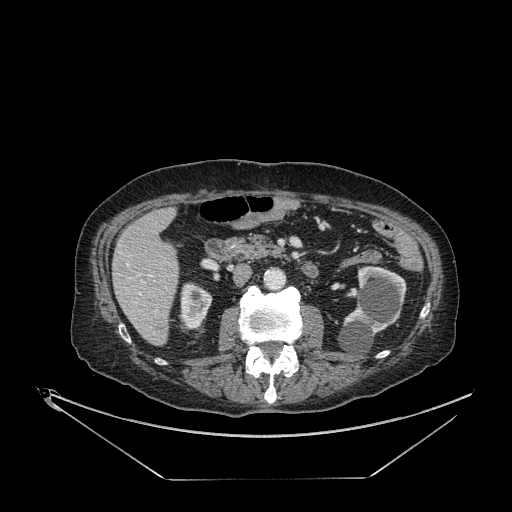
512x512 px. CT. Kidney at 181 284 211 328, 358 266 405 302, 344 306 399 333.
Focal liver lesion at 155 324 166 331.
Liver at 113 208 178 345.